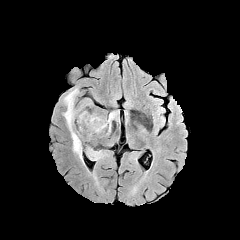
FLAIR MR image.
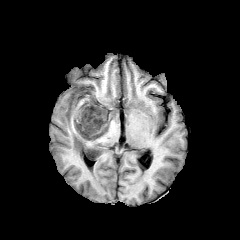
T1-weighted magnetic resonance of the same slice.
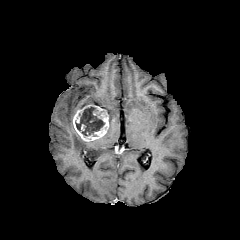
Post-contrast T1-weighted MRI of the same slice.
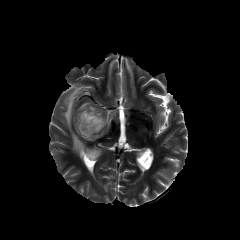
T2-weighted magnetic resonance.
Brain
enhancing tumor: left=73, top=104, right=109, bottom=141 | edema: left=86, top=148, right=104, bottom=160; left=62, top=87, right=82, bottom=160; left=108, top=110, right=119, bottom=132 | non-enhancing tumor core: left=75, top=105, right=104, bottom=135